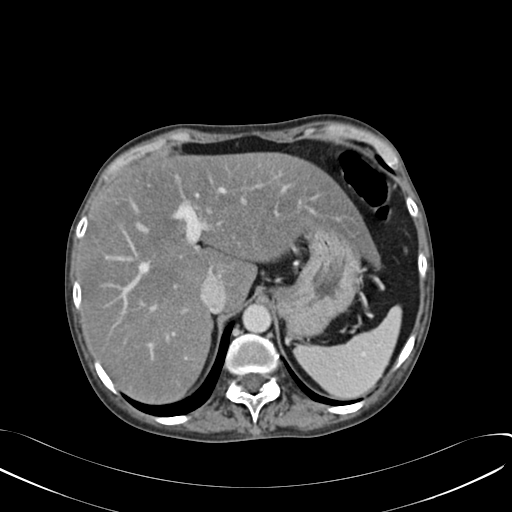

Image size 512x512 | Computed tomography | Abdomen
Liver — (81, 151, 379, 403).